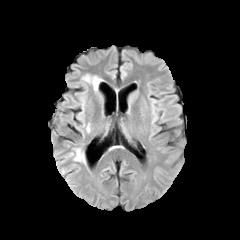
FLAIR MRI.
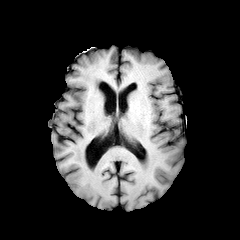
T1-weighted magnetic resonance of the same slice.
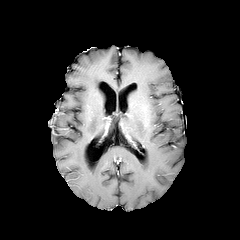
Post-contrast T1-weighted MRI.
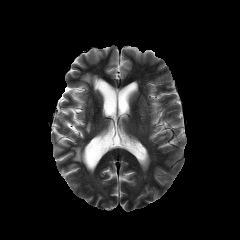
T2-weighted MR of the same slice.
Brain
Edema: bounding box [70,147,85,165], [82,74,102,92], [79,83,87,117].